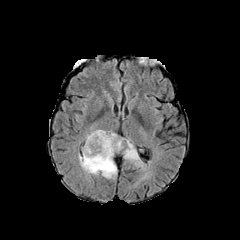
FLAIR magnetic resonance.
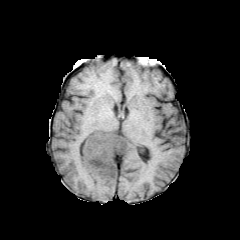
T1-weighted MR image.
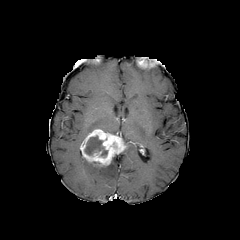
Post-contrast T1-weighted magnetic resonance.
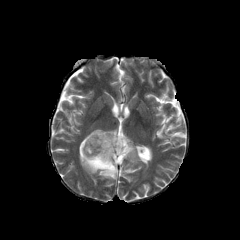
T2-weighted MRI.
<segmentation>
  <non-enhancing_tumor_core>bbox=[85, 136, 101, 154]</non-enhancing_tumor_core>
  <edema>bbox=[78, 154, 117, 179]; bbox=[123, 143, 143, 168]</edema>
  <enhancing_tumor>bbox=[79, 129, 127, 167]</enhancing_tumor>
</segmentation>